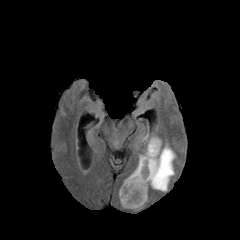
FLAIR magnetic resonance.
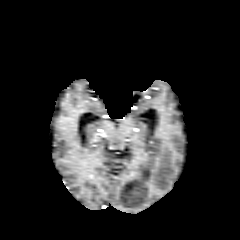
Same slice, T1-weighted magnetic resonance.
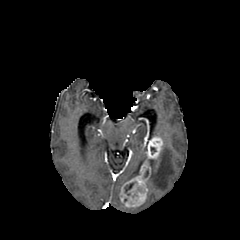
Post-contrast T1-weighted magnetic resonance.
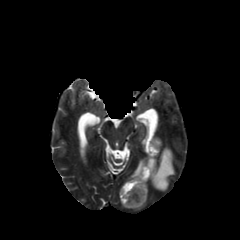
T2-weighted MR of the same slice.
Image size 240x240
Findings:
• non-enhancing tumor core: x1=124 y1=183 x2=133 y2=195, x1=148 y1=159 x2=157 y2=167
• edema: x1=126 y1=155 x2=146 y2=179, x1=149 y1=146 x2=174 y2=191
• enhancing tumor: x1=119 y1=137 x2=162 y2=208